Slice index 418, 512x512, Computed tomography

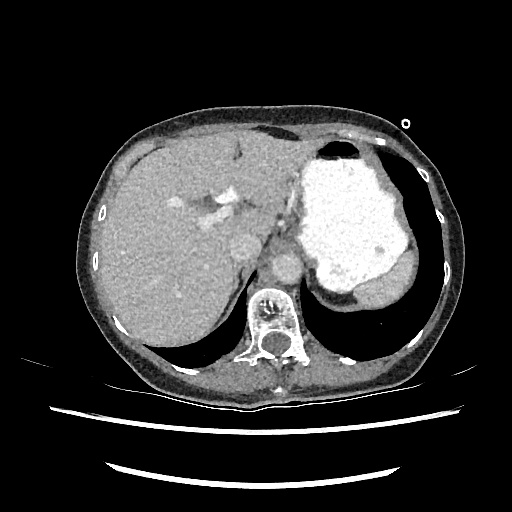
The liver appears at (100, 130, 322, 345).